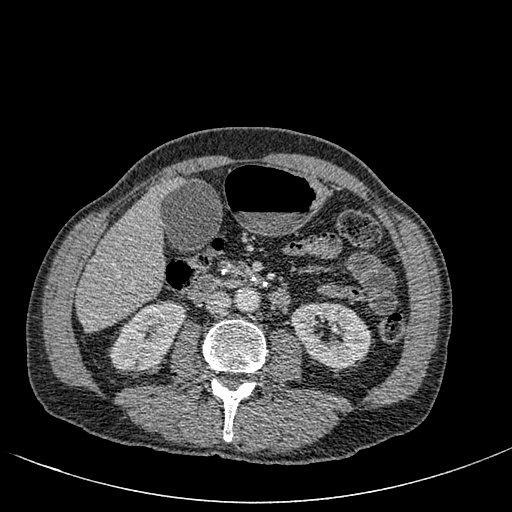
CT image; Abdomen
kidney:
  - bbox=[291, 303, 370, 369]
  - bbox=[110, 301, 185, 370]
liver:
  - bbox=[76, 178, 185, 330]